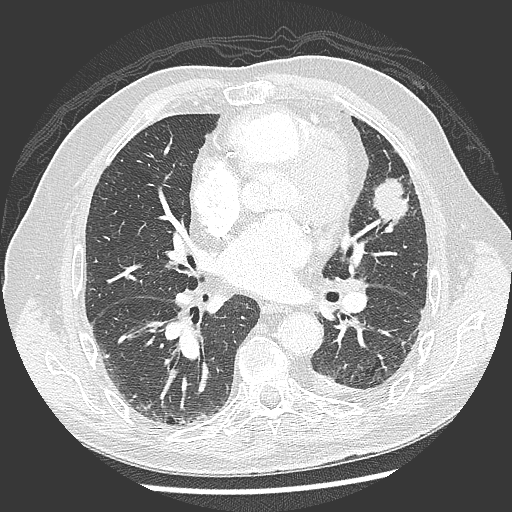 CT slice
{"lung_tumor": ["374, 179, 407, 219"]}